Slice 17 of 31. MR image. 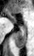 The anterior hippocampus is at 6, 10, 15, 22. The posterior hippocampus is located at 14, 25, 26, 48.